CT scan slice | Field of view 415x415 mm | Slice index 43 | 512x512
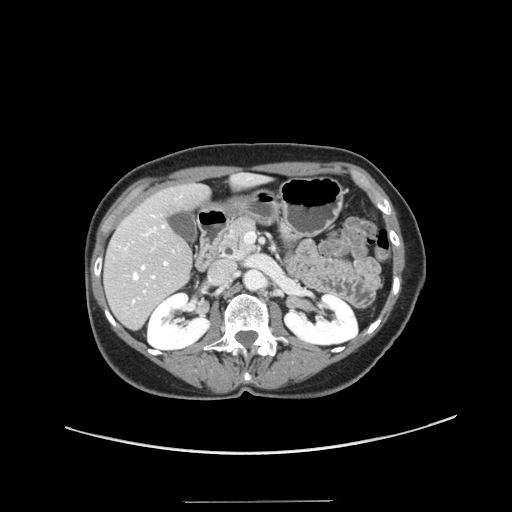 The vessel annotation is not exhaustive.
Segmented structures:
- hepatic vessel: (left=153, top=215, right=154, bottom=216), (left=133, top=273, right=138, bottom=279), (left=133, top=299, right=134, bottom=301), (left=152, top=275, right=154, bottom=277), (left=165, top=262, right=167, bottom=264), (left=162, top=225, right=164, bottom=227), (left=142, top=265, right=144, bottom=268), (left=143, top=227, right=156, bottom=236)